Computed tomography, Slice 45/61, Field of view 450x450 mm, 512x512 px
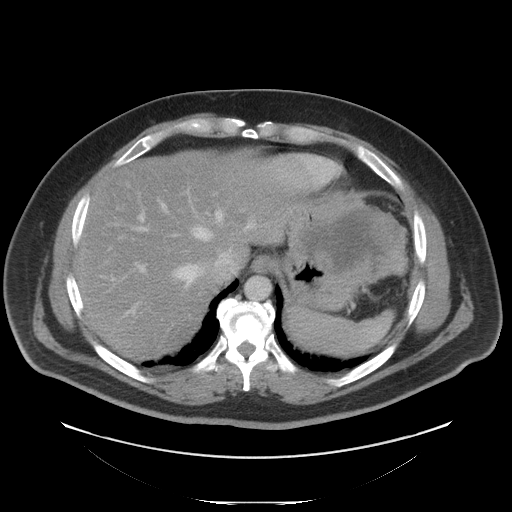 The pancreatic tumor is located at 296 205 405 275. 2 pancreas regions appear at 327 210 352 221, 345 258 399 280.